Head | 240x240
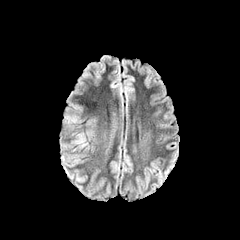
FLAIR MRI.
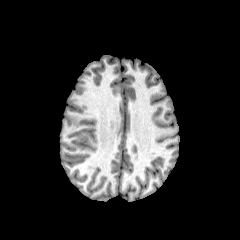
Same slice, T1-weighted magnetic resonance.
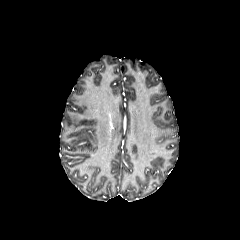
Post-contrast T1-weighted MR.
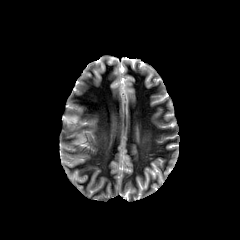
T2-weighted MR image of the same slice.
Edema: bounding box (65, 114, 83, 123), (73, 132, 89, 148).